Head.
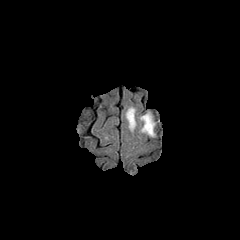
FLAIR MR.
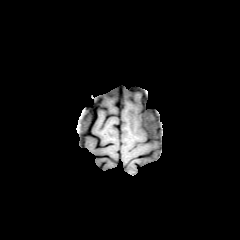
T1-weighted MR.
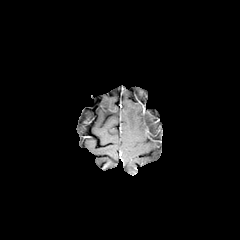
Same slice, post-contrast T1-weighted magnetic resonance.
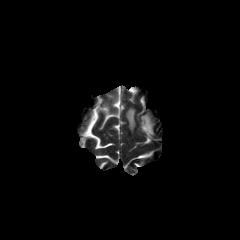
Same slice, T2-weighted MRI.
2 edema regions are bounded by l=141, t=114, r=154, b=135; l=126, t=108, r=135, b=129.